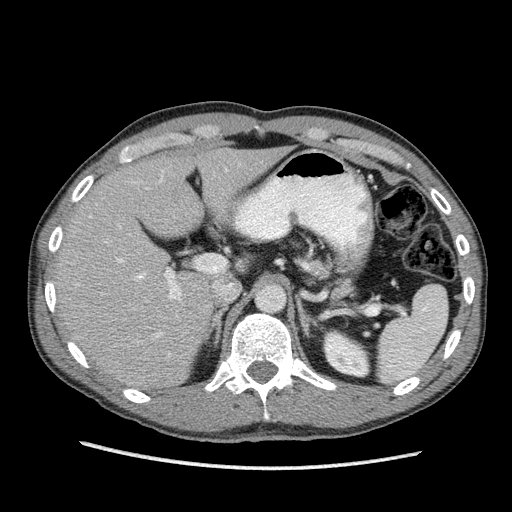

CT. 512x512 px. Segmented structures:
• liver: 49,146,293,391; 235,260,246,271
• kidney: 325,333,367,375